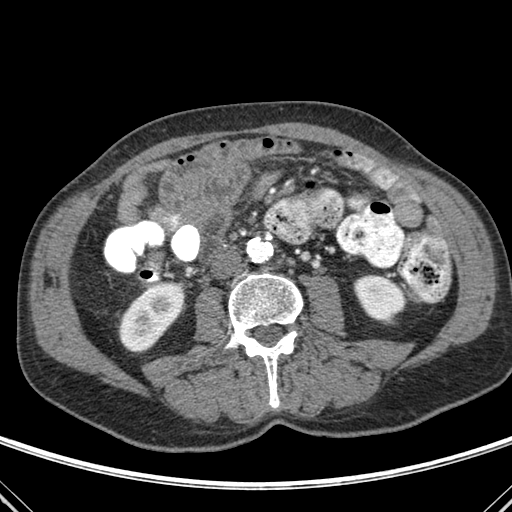

CT | Abdomen
Annotated regions:
• bone: 225 273 302 407
• kidney: 356 276 402 319, 121 284 183 350